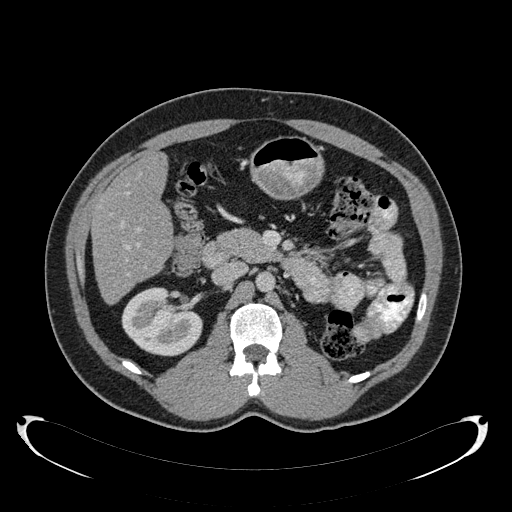
Computed tomography | 512x512
The kidney lies within <bbox>122, 288, 201, 355</bbox>. The liver lies within <bbox>92, 153, 173, 303</bbox>.